FLAIR MR.
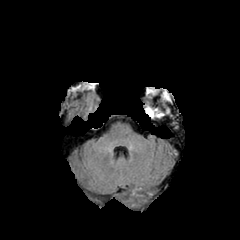
T1-weighted magnetic resonance.
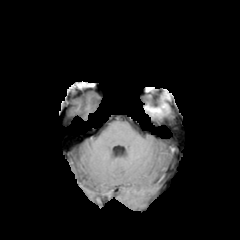
Post-contrast T1-weighted MR image.
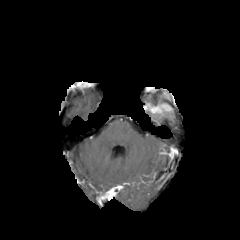
T2-weighted MR image.
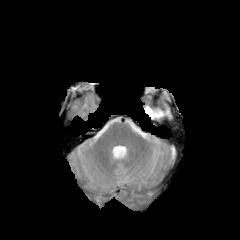
Head
Annotated regions:
• enhancing tumor: (146,103,163,114)
• non-enhancing tumor core: (149,104,169,113), (147,110,163,117)